Magnetic resonance. Heart.

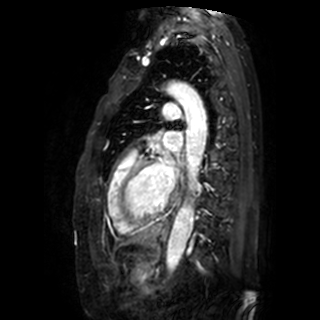

2 left atrium regions appear at {"x1": 163, "y1": 132, "x2": 181, "y2": 150}, {"x1": 159, "y1": 160, "x2": 174, "y2": 188}.